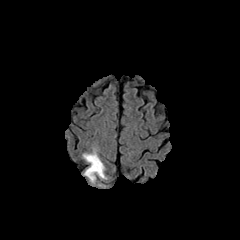
FLAIR magnetic resonance.
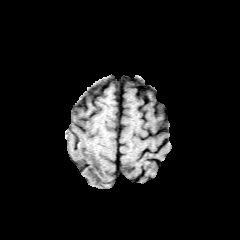
T1-weighted magnetic resonance.
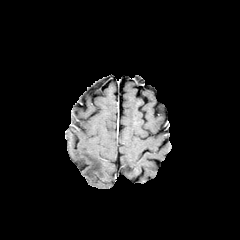
Post-contrast T1-weighted MR image of the same slice.
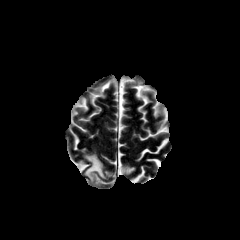
T2-weighted MRI.
Image size 240x240
Edema: (left=82, top=149, right=109, bottom=184).